Brain; Field of view 240x240 mm
FLAIR MRI.
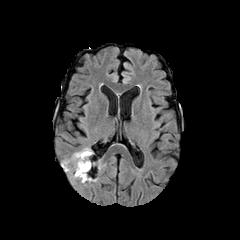
T1-weighted MR image.
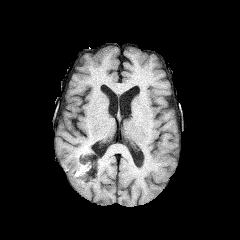
Post-contrast T1-weighted magnetic resonance.
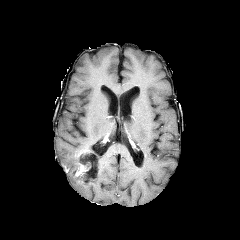
T2-weighted MR.
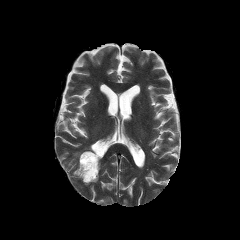
Findings:
* enhancing tumor: [75, 163, 88, 176]
* non-enhancing tumor core: [78, 148, 97, 181]
* edema: [61, 148, 95, 185]